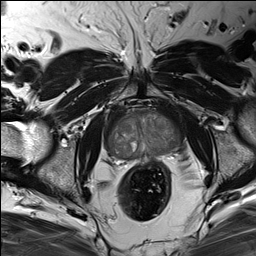
T2-weighted MR image.
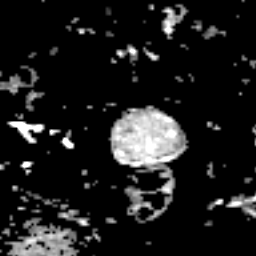
Same slice, ADC MR image.
Prostate
The prostate lies within region(109, 114, 178, 156).